FLAIR MR image.
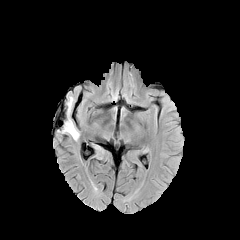
T1-weighted MR.
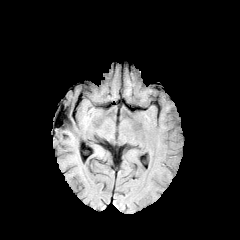
Post-contrast T1-weighted MR.
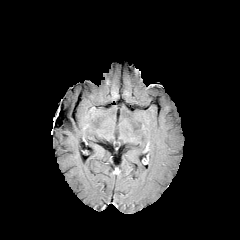
T2-weighted MR image.
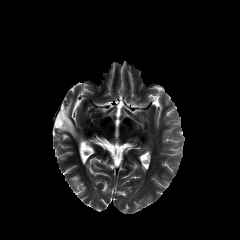
Head
<segmentation>
  <edema>box=[62, 97, 79, 139]</edema>
</segmentation>